Slice 126/217; CT slice

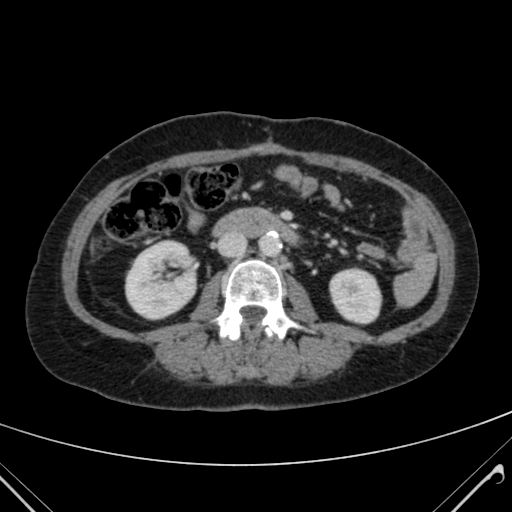

2 kidney regions are located at left=127, top=242, right=194, bottom=317; left=331, top=270, right=379, bottom=322.